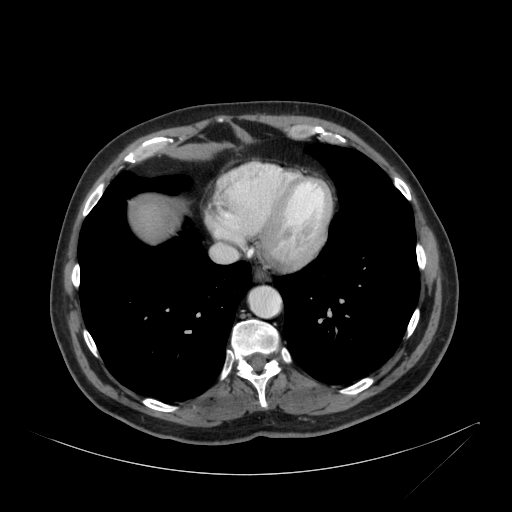
CT; Image size 512x512
The liver is at left=139, top=204, right=160, bottom=231.